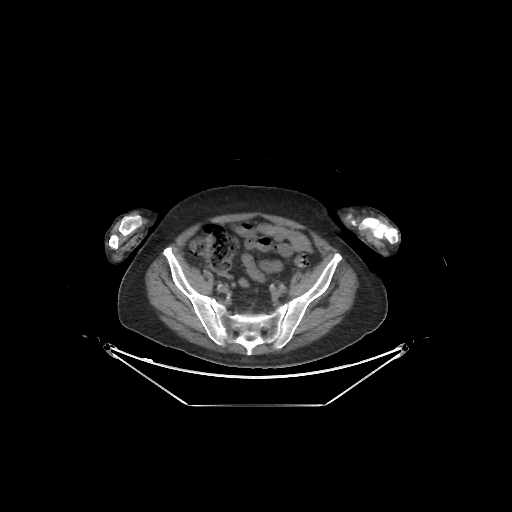
CT image | 512x512
Bone = x1=109, y1=216, x2=141, y2=248; x1=359, y1=218, x2=397, y2=243; x1=163, y1=247, x2=341, y2=354.